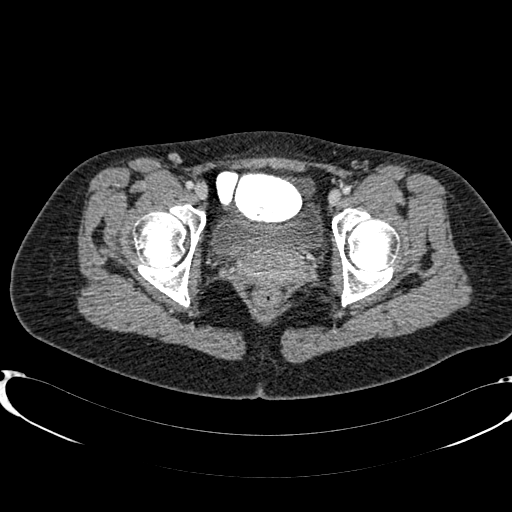 CT slice | Lower abdomen
{"urinary_bladder": ["215 200 320 254"]}